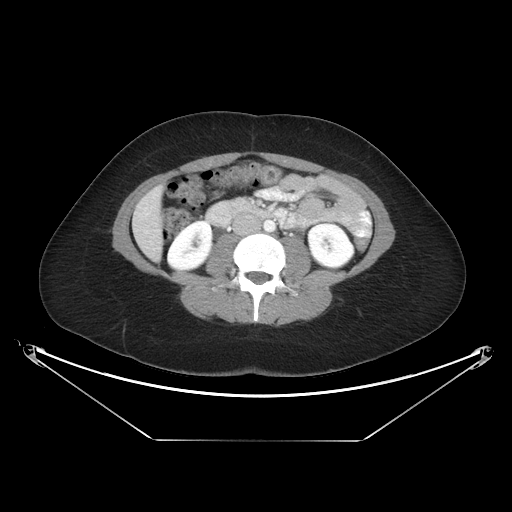 CT slice | Abdomen
Pancreas: box=[230, 197, 256, 213].